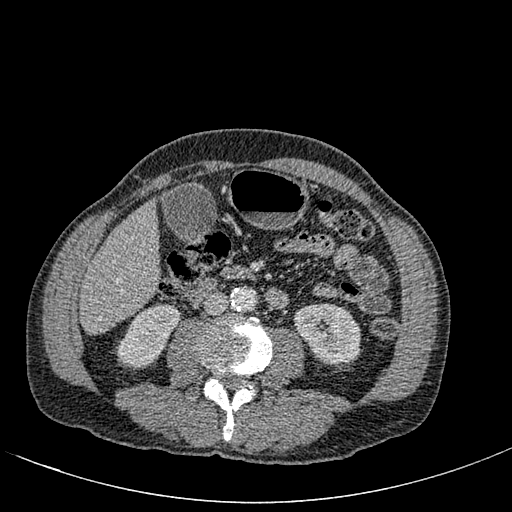 Computed tomography

Annotated regions:
- liver: <bbox>79, 202, 159, 331</bbox>
- kidney: <bbox>294, 302, 360, 363</bbox>, <bbox>117, 305, 179, 367</bbox>